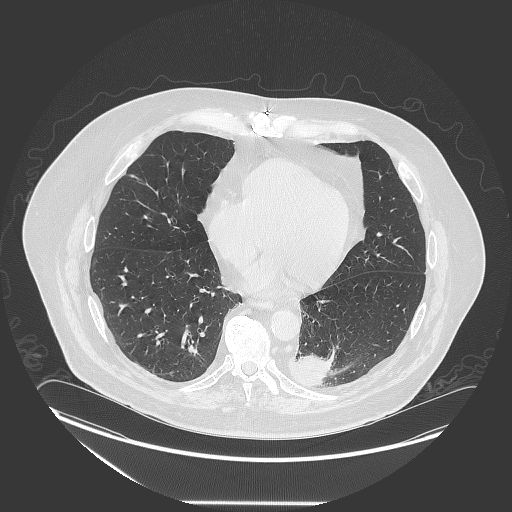

Chest; 512x512 px; CT
The lung tumor is at [x1=289, y1=339, x2=352, y2=387].